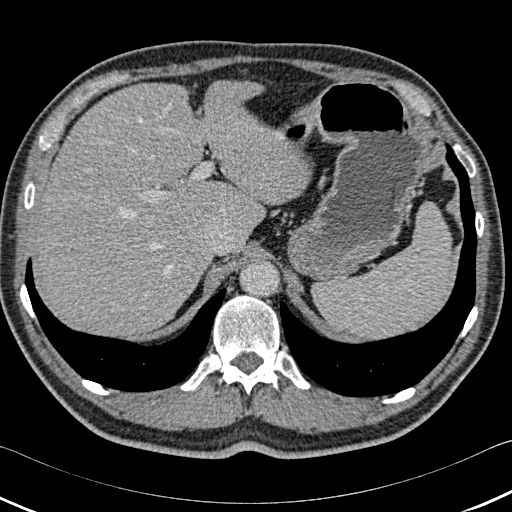 512x512, Liver, CT slice
Segmented structures:
• lung: region(279, 143, 476, 397); region(25, 258, 226, 391)
• liver: region(40, 80, 307, 336)
• bone: region(475, 212, 483, 236); region(39, 134, 51, 150); region(461, 306, 477, 336); region(383, 388, 415, 403); region(180, 296, 309, 393); region(82, 380, 108, 394); region(453, 144, 475, 177); region(20, 284, 34, 317); region(24, 182, 34, 208)